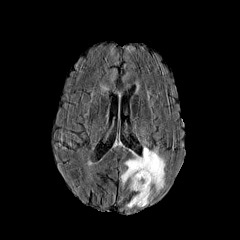
FLAIR MR.
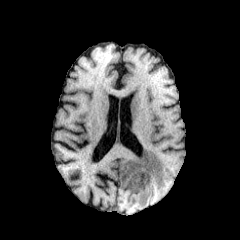
T1-weighted MR image.
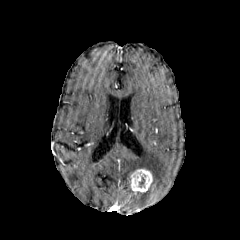
Post-contrast T1-weighted MR image.
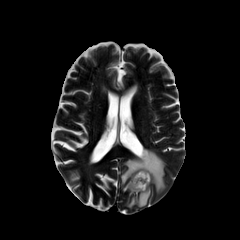
T2-weighted MRI.
240x240 px | Head
The enhancing tumor is located at x1=129, y1=168, x2=153, y2=192. The non-enhancing tumor core appears at x1=137, y1=173, x2=146, y2=188. 2 edema regions are located at x1=125, y1=188, x2=149, y2=208; x1=119, y1=147, x2=165, y2=194.